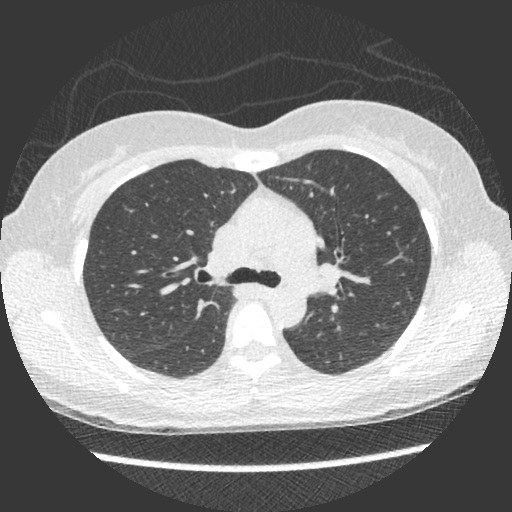
Lung | Image size 512x512 | CT slice

Lung tumor: bounding box 328 313 334 322.